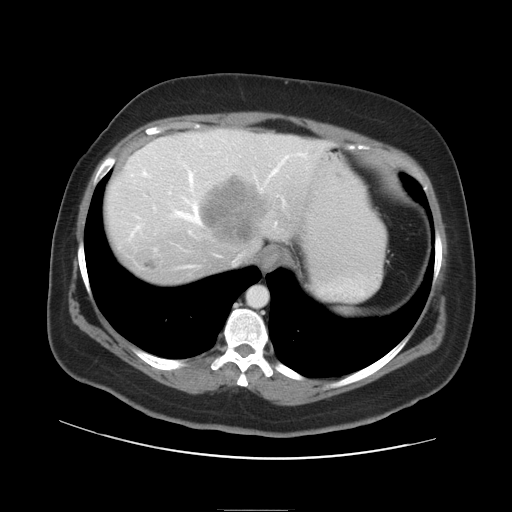
Liver. Image size 512x512. CT scan slice.
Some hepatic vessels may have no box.
The liver tumor lies within box=[199, 175, 264, 241]. 5 hepatic vessel regions appear at box=[184, 265, 193, 267]; box=[233, 260, 235, 263]; box=[267, 154, 290, 180]; box=[188, 170, 193, 191]; box=[174, 198, 200, 224].